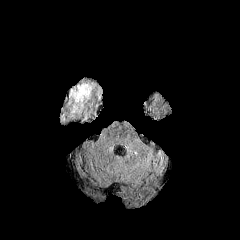
FLAIR MR image.
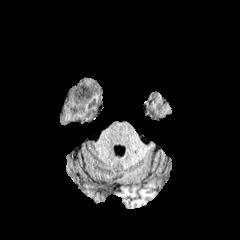
Same slice, T1-weighted magnetic resonance.
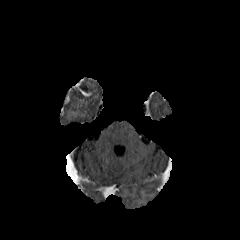
Post-contrast T1-weighted magnetic resonance.
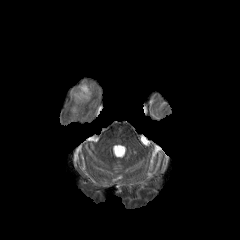
T2-weighted MR of the same slice.
240x240; Head
non-enhancing_tumor_core:
  - x1=60, y1=77, x2=102, y2=124